Image width 432 mm, 512x512, CT slice, Abdomen 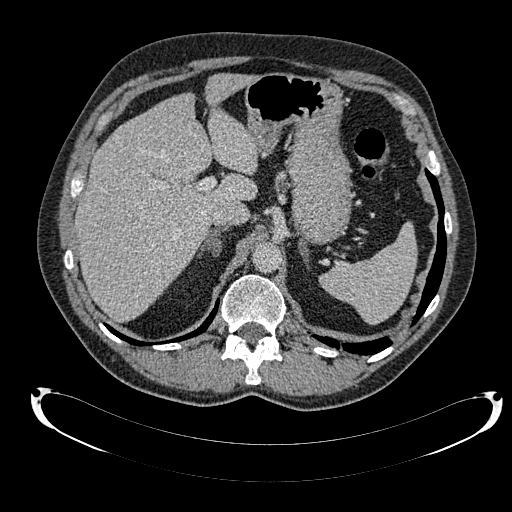 Liver — [x1=206, y1=74, x2=256, y2=173], [x1=76, y1=93, x2=256, y2=320].